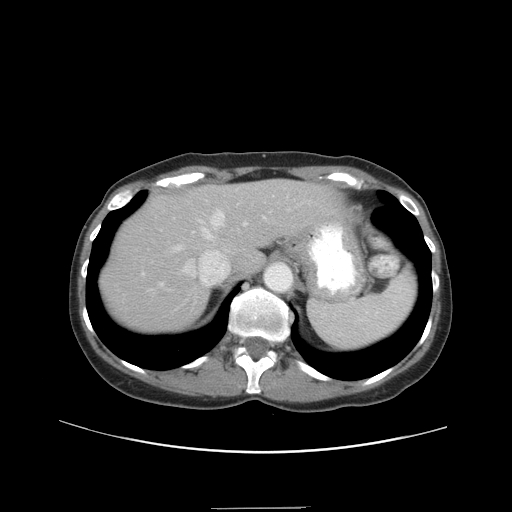

CT scan slice, Liver
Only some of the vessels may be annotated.
Hepatic vessel at [184, 260, 194, 276], [263, 216, 264, 217], [211, 211, 224, 228], [243, 222, 246, 225], [204, 252, 207, 255], [200, 274, 205, 282], [202, 228, 212, 238].